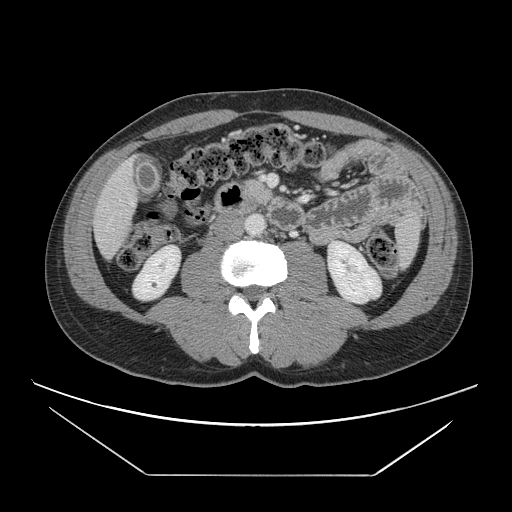
Computed tomography
pancreas:
  - 247:180:264:196